CT image; 512x512 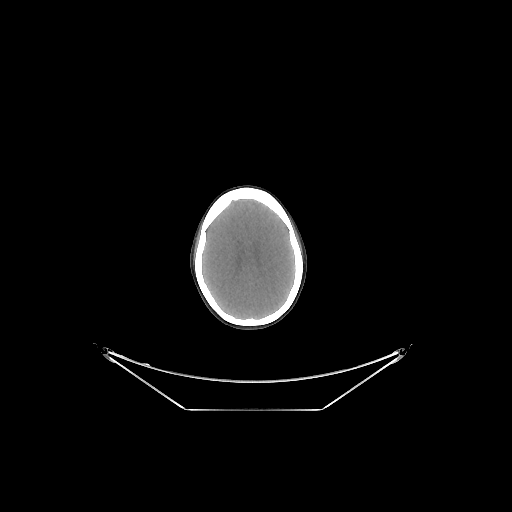
Annotated regions:
• brain: box(202, 199, 295, 319)